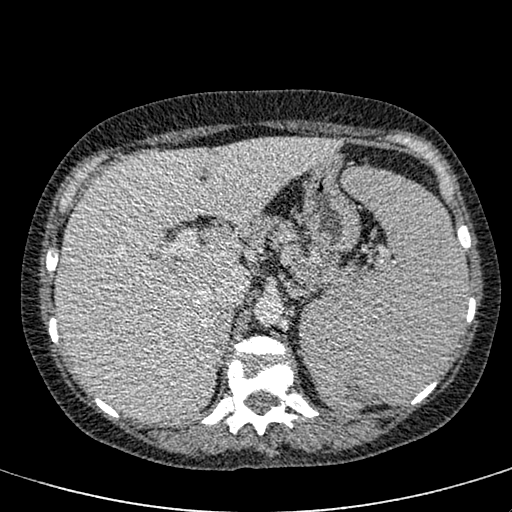
512x512 px; CT slice
liver: {"x1": 57, "y1": 138, "x2": 342, "y2": 421}